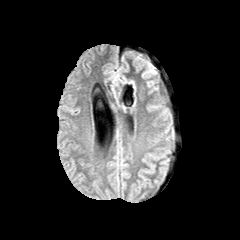
FLAIR MR image.
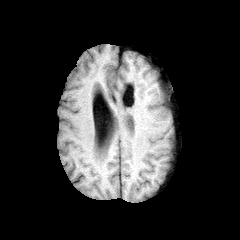
T1-weighted MRI.
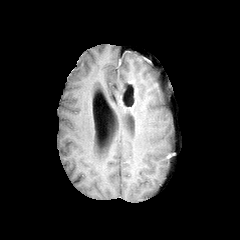
Post-contrast T1-weighted magnetic resonance.
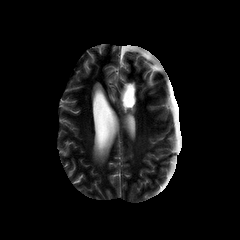
T2-weighted magnetic resonance.
Brain
2 edema regions are located at rect(144, 68, 152, 77); rect(112, 72, 118, 85).